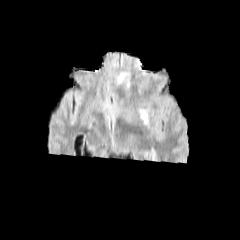
FLAIR MR image.
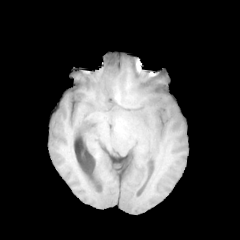
T1-weighted MR image of the same slice.
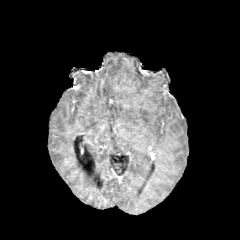
Post-contrast T1-weighted MR image.
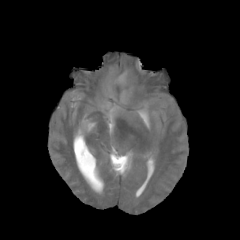
Same slice, T2-weighted MR.
240x240 px.
Edema: bounding box box(139, 108, 148, 123).